CT. Abdomen. 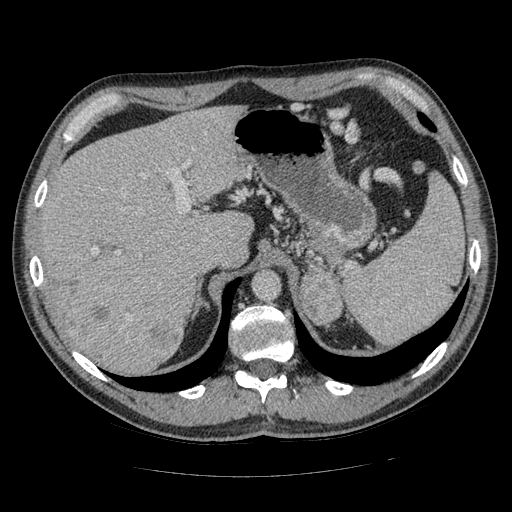
Pancreas — region(299, 271, 307, 308).
Pancreatic tumor — region(302, 267, 343, 324).